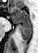 MR image. Hippocampus. Image size 38x53.

The anterior hippocampus appears at 11:8:30:24. The posterior hippocampus is bounded by 17:24:31:43.